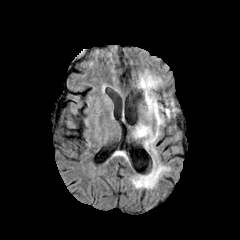
FLAIR MR image.
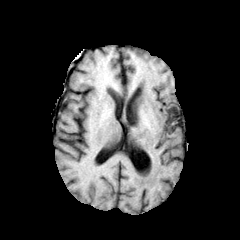
T1-weighted MR image.
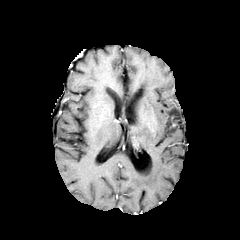
Post-contrast T1-weighted MR image.
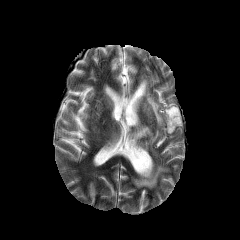
T2-weighted magnetic resonance.
Image size 240x240 | Head
edema: <bbox>132, 72, 178, 155</bbox>, <bbox>132, 162, 169, 189</bbox>